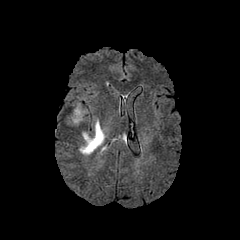
FLAIR magnetic resonance.
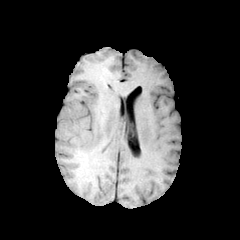
T1-weighted MR image.
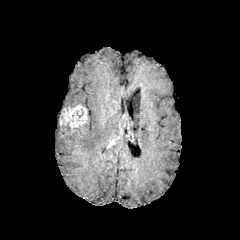
Post-contrast T1-weighted MR.
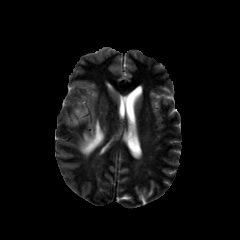
Same slice, T2-weighted MR.
Head; 240x240
The edema is bounded by [x1=79, y1=118, x2=106, y2=155]. The non-enhancing tumor core is bounded by [x1=58, y1=109, x2=86, y2=127]. The enhancing tumor is located at [x1=73, y1=106, x2=86, y2=119].